CT image | Liver | Slice index 104

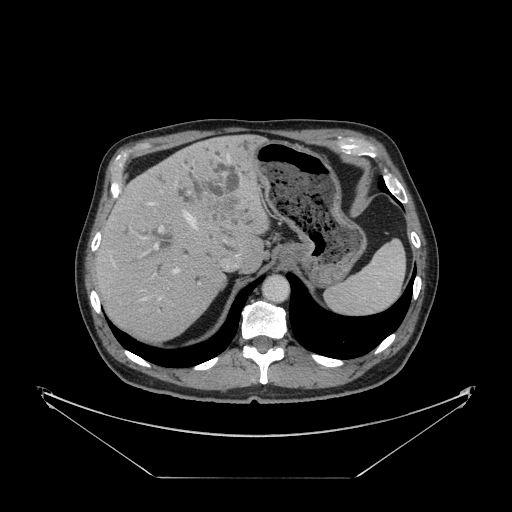 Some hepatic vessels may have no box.
Liver tumor — <bbox>204, 194, 242, 224</bbox>.
Hepatic vessel — <bbox>174, 181, 176, 186</bbox>, <bbox>141, 298, 147, 300</bbox>, <bbox>153, 244, 157, 249</bbox>, <bbox>149, 203, 154, 204</bbox>, <bbox>157, 298, 159, 300</bbox>, <bbox>225, 266, 227, 268</bbox>, <bbox>159, 227, 162, 231</bbox>, <bbox>183, 212, 195, 227</bbox>, <bbox>173, 269, 178, 272</bbox>, <bbox>140, 237, 145, 239</bbox>.